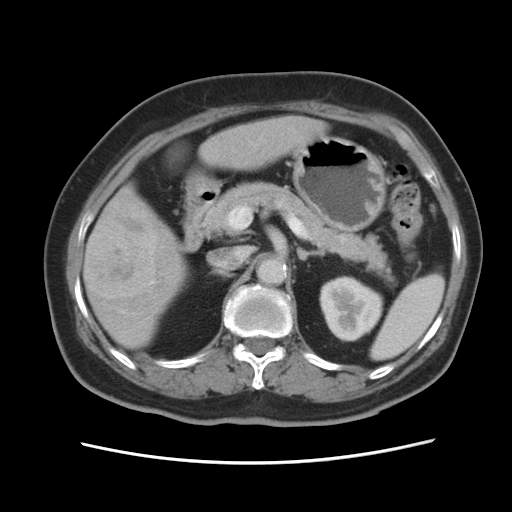 Image size 512x512; CT slice

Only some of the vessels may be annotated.
The liver tumor lies within [84,218,155,297].